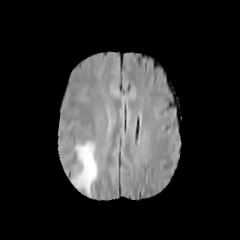
FLAIR MRI.
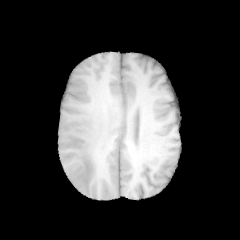
T1-weighted MR image of the same slice.
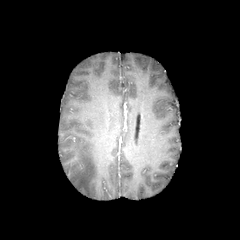
Same slice, post-contrast T1-weighted MRI.
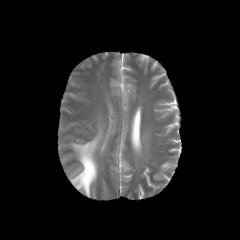
T2-weighted MR image.
240x240
The edema appears at box(71, 141, 97, 195).